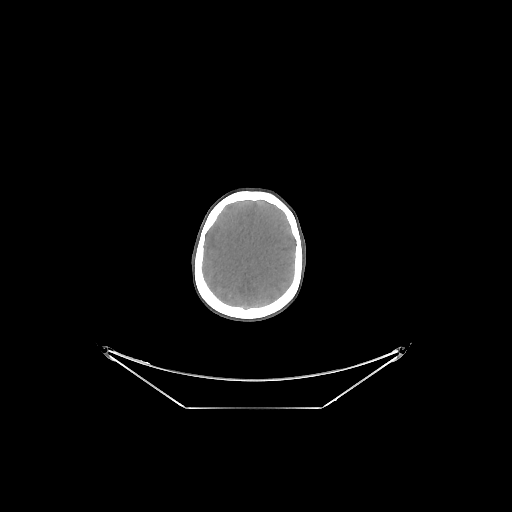
CT image, Head

The brain lies within x1=202, y1=200, x2=296, y2=309. The bone lies within x1=195, y1=191, x2=301, y2=318.